Slice 72 of 155. Head. Image size 240x240.
FLAIR MR image.
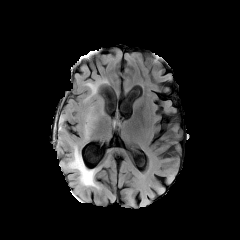
T1-weighted MR image.
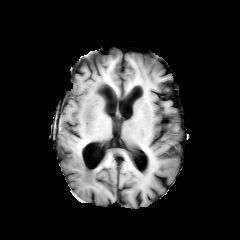
Post-contrast T1-weighted MR image.
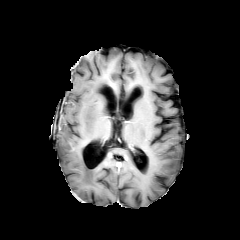
T2-weighted MR.
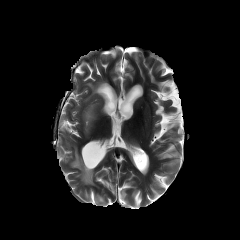
<segmentation>
  <edema>bbox(86, 80, 101, 93); bbox(56, 115, 96, 186); bbox(85, 113, 91, 133)</edema>
</segmentation>